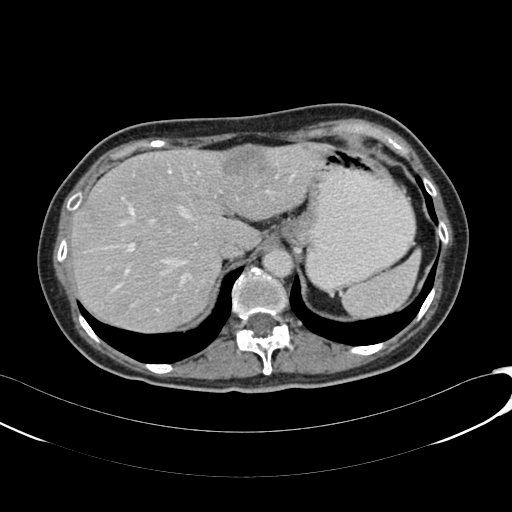 512x512, Computed tomography

<segmentation>
  <focal_liver_lesion><bbox>119, 304, 126, 313</bbox>, <bbox>223, 146, 276, 177</bbox></focal_liver_lesion>
  <liver><bbox>71, 142, 332, 329</bbox></liver>
</segmentation>